CT

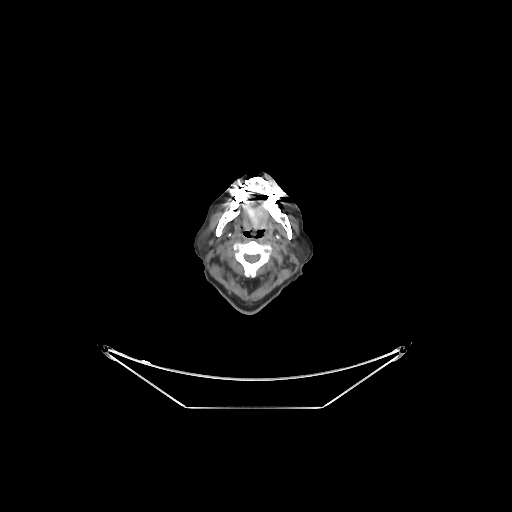 Bone: [233,241,272,276], [216,177,291,239].